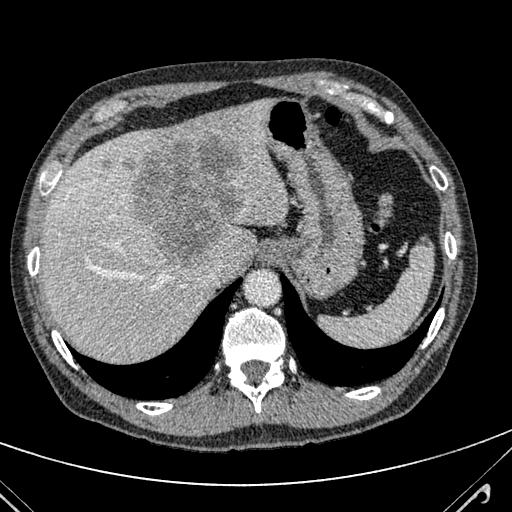

CT scan slice; Liver
• focal liver lesion: box=[133, 135, 243, 266]; box=[125, 160, 136, 169]; box=[100, 163, 108, 179]
• liver: box=[43, 99, 288, 361]